CT scan slice 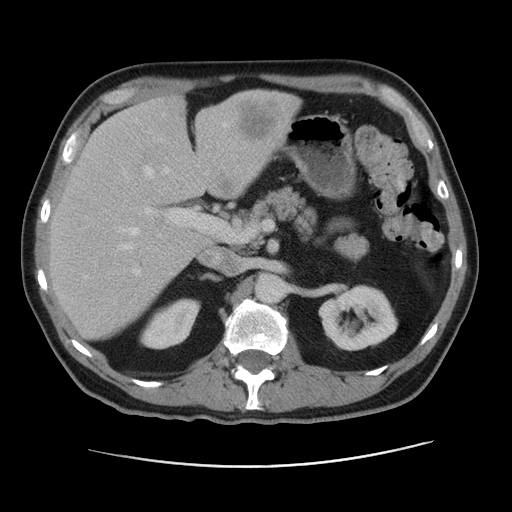

The liver lies within x1=50 y1=92 x2=299 y2=336. 2 kidney regions are located at x1=318 y1=285 x2=397 y2=350, x1=143 y1=300 x2=198 y2=347. 2 focal liver lesion regions appear at x1=240 y1=101 x2=279 y2=138, x1=218 y1=176 x2=238 y2=194.